Slice 31/168 | CT slice
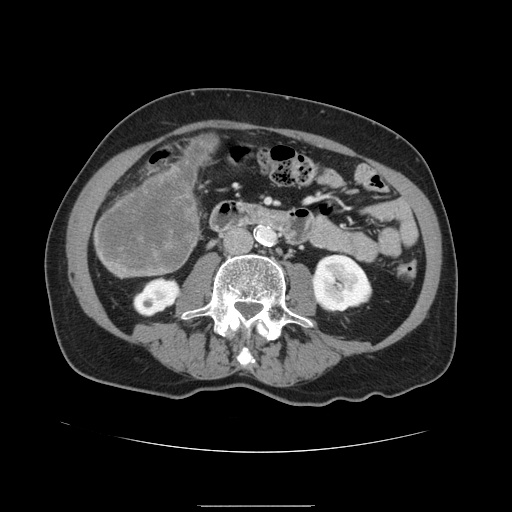
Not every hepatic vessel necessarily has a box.
Annotated regions:
- liver tumor: l=97, t=141, r=213, b=273